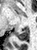
Magnetic resonance
Posterior hippocampus at 14 27 29 40.